MR. 33x50. Slice index 21. Image width 33 mm. 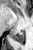

posterior_hippocampus:
  - [12,32,24,42]